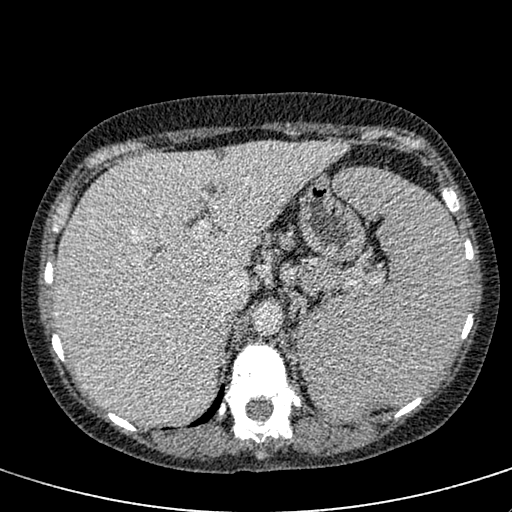
Liver | Image size 512x512 | CT image

<segmentation>
  <liver>(x1=53, y1=141, x2=348, y2=423)</liver>
</segmentation>